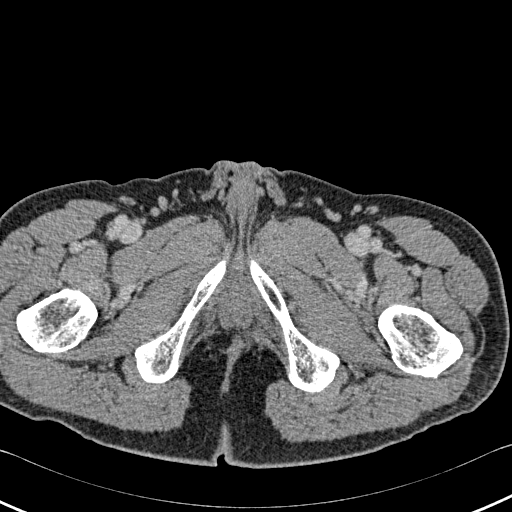

Computed tomography
- bone: bbox=[17, 289, 97, 352]; bbox=[135, 259, 226, 382]; bbox=[378, 305, 462, 377]; bbox=[250, 259, 338, 391]